CT image
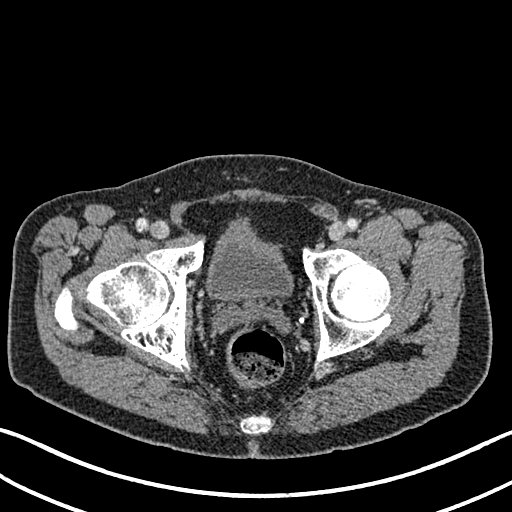

• urinary bladder: <box>206,228,292,306</box>